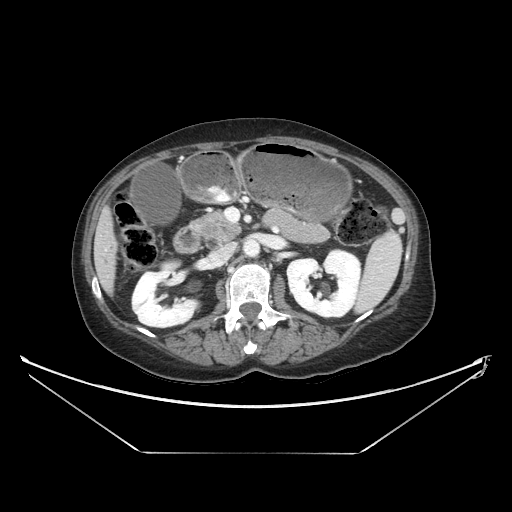
Image size 512x512. CT. The pancreatic tumor appears at [x1=202, y1=223, x2=218, y2=235]. The pancreas is bounded by [x1=193, y1=211, x2=240, y2=239].